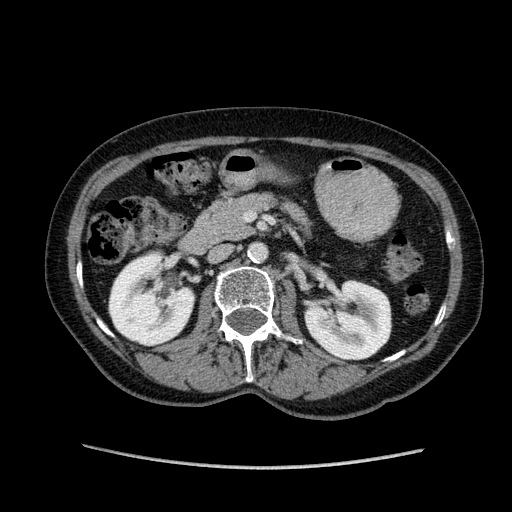 CT | Abdomen
{"kidney": ["left=305, top=276, right=390, bottom=358", "left=109, top=254, right=193, bottom=344"]}